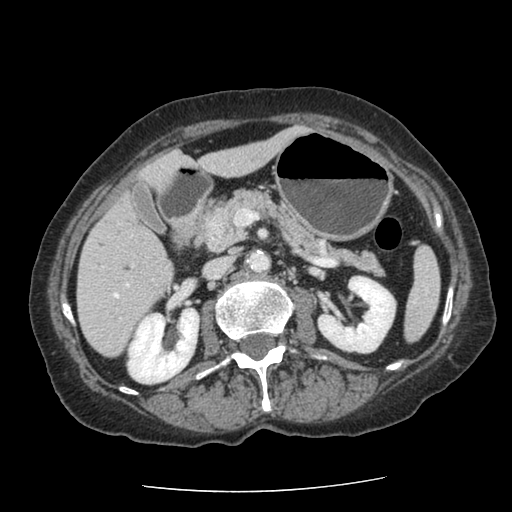 CT slice
pancreas:
  - bbox(203, 191, 383, 275)
pancreatic_tumor:
  - bbox(202, 211, 230, 249)